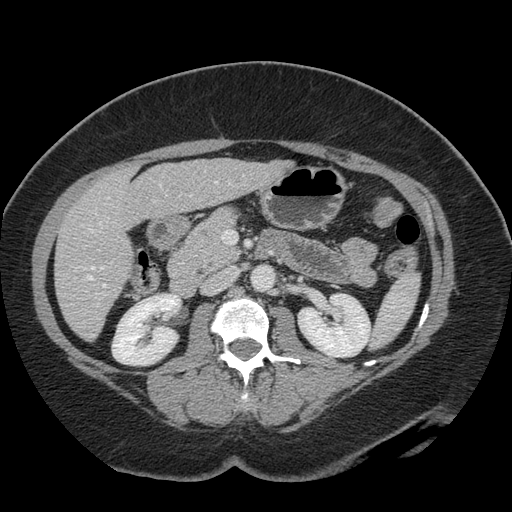
CT, 512x512 px

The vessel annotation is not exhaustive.
Hepatic vessel: (left=89, top=228, right=95, bottom=232), (left=103, top=284, right=106, bottom=287), (left=99, top=222, right=100, bottom=224), (left=190, top=195, right=191, bottom=197), (left=229, top=182, right=231, bottom=185), (left=102, top=293, right=104, bottom=295), (left=215, top=182, right=217, bottom=183), (left=100, top=267, right=103, bottom=270), (left=154, top=201, right=156, bottom=202), (left=91, top=267, right=95, bottom=270), (left=87, top=276, right=92, bottom=280).